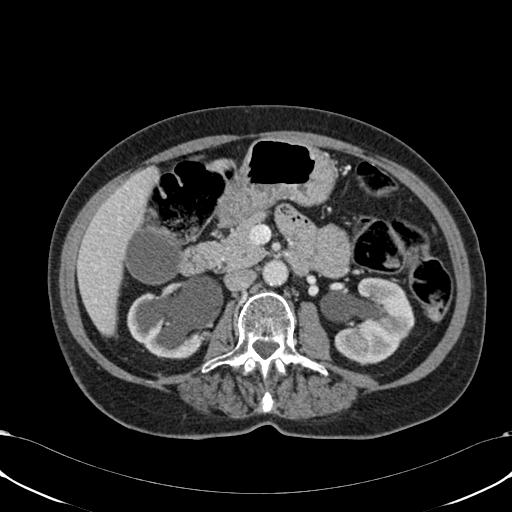 Image size 512x512. CT slice. Kidney = rect(128, 291, 224, 357); rect(335, 278, 413, 363).
Liver = rect(213, 159, 229, 170); rect(77, 165, 158, 335).